Slice 198/733; Pelvis; CT 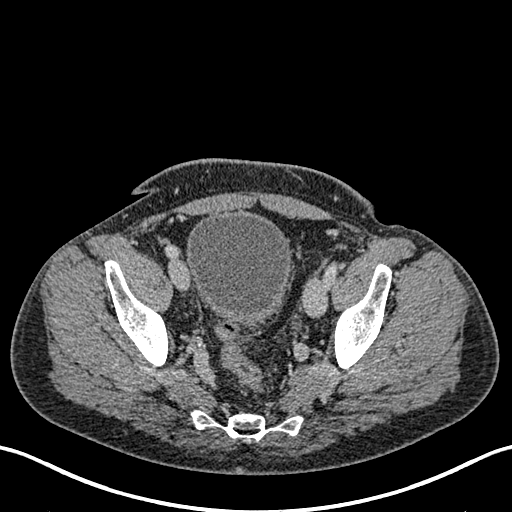

2 urinary bladder regions appear at 227:324:258:328, 186:212:291:322.